FLAIR MRI.
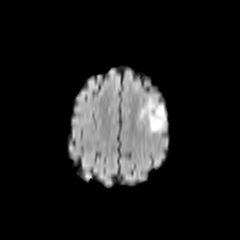
T1-weighted magnetic resonance.
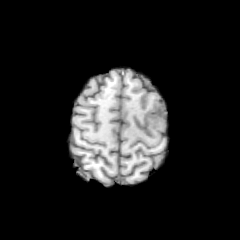
Post-contrast T1-weighted MRI.
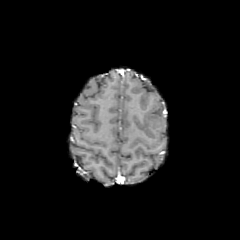
T2-weighted MR.
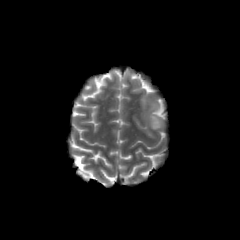
Head; 240x240 px
The non-enhancing tumor core is located at box=[154, 106, 163, 115]. The edema is at box=[140, 95, 167, 132].